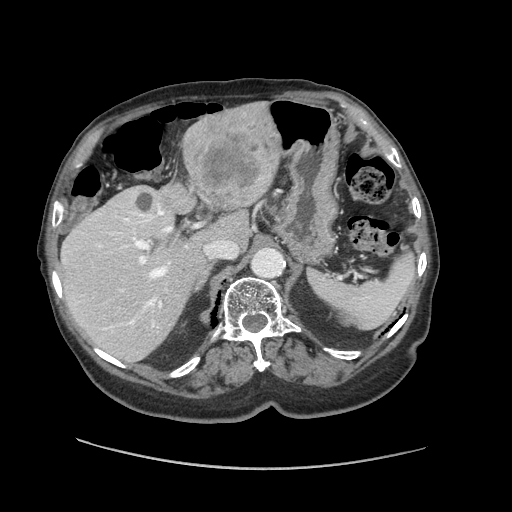
CT
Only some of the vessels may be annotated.
hepatic_vessel:
  - region(147, 298, 155, 306)
  - region(133, 237, 148, 248)
  - region(149, 266, 166, 277)
  - region(205, 241, 237, 258)
  - region(139, 256, 145, 263)
  - region(158, 208, 163, 214)
  - region(165, 227, 171, 231)
liver_tumor:
  - region(188, 102, 276, 205)